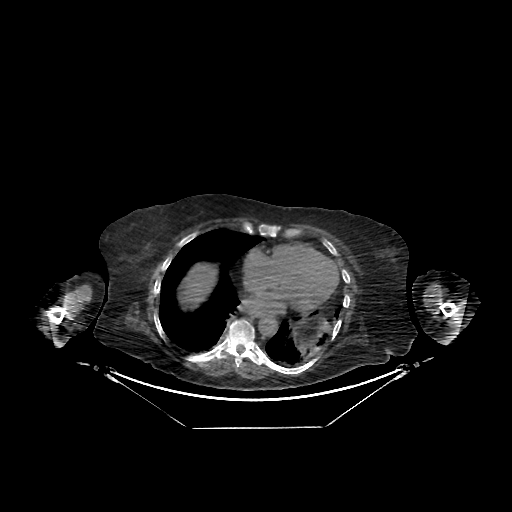 CT

<segmentation>
  <liver>178, 262, 217, 309</liver>
</segmentation>